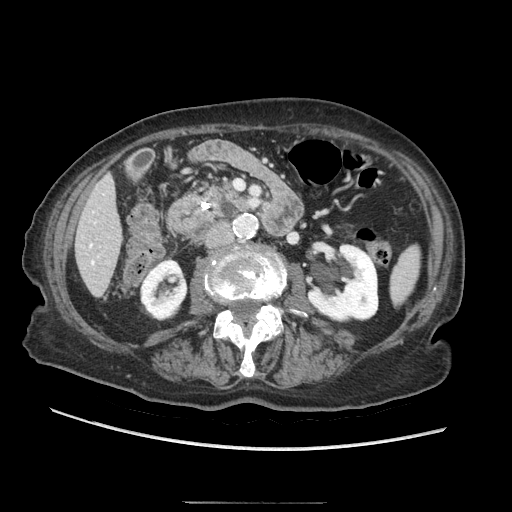 CT slice, 512x512

Pancreas — box(198, 183, 248, 217).